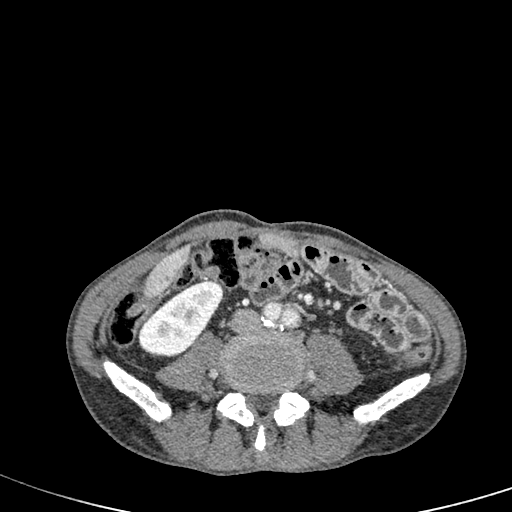

Computed tomography. Image size 512x512.
- liver: (x1=145, y1=245, x2=190, y2=298)
- kidney: (x1=139, y1=281, x2=222, y2=355)